Pelvis. Computed tomography. Image width 411 mm. 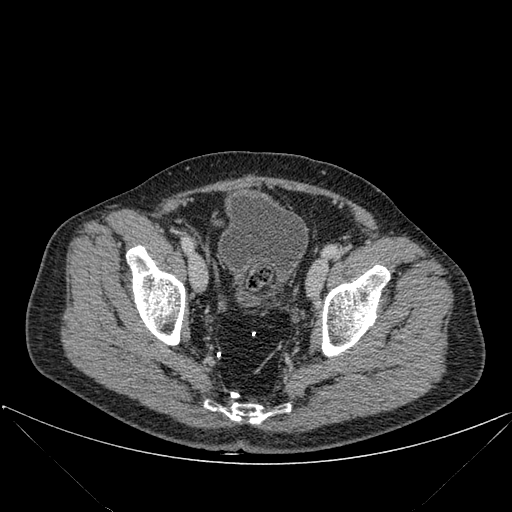

Urinary bladder = box(218, 195, 308, 307).
Bone = box(322, 265, 389, 356); box(204, 401, 290, 424); box(126, 245, 185, 344).